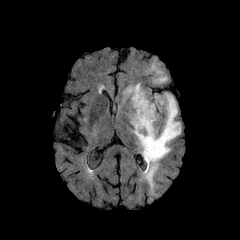
FLAIR magnetic resonance.
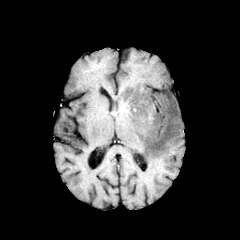
T1-weighted magnetic resonance of the same slice.
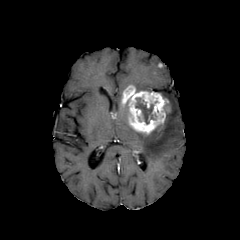
Post-contrast T1-weighted MR.
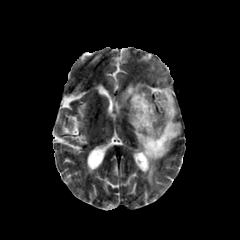
T2-weighted MRI.
Brain
Edema at 157,70,167,82; 133,92,181,185.
Non-enhancing tumor core at 136,102,152,123.
Enhancing tumor at 122,85,171,134.